Brain. Slice index 82. 240x240. Field of view 240 mm wide, 1.00 mm slice spacing.
FLAIR magnetic resonance.
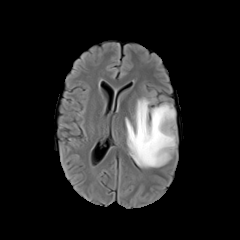
T1-weighted magnetic resonance.
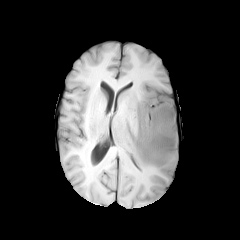
Post-contrast T1-weighted MR.
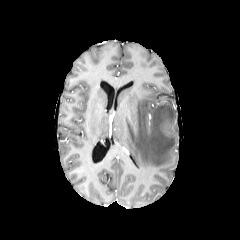
T2-weighted MR.
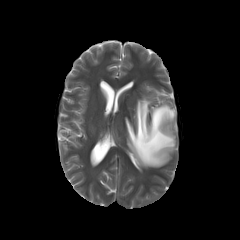
The edema lies within [124,89,178,169].